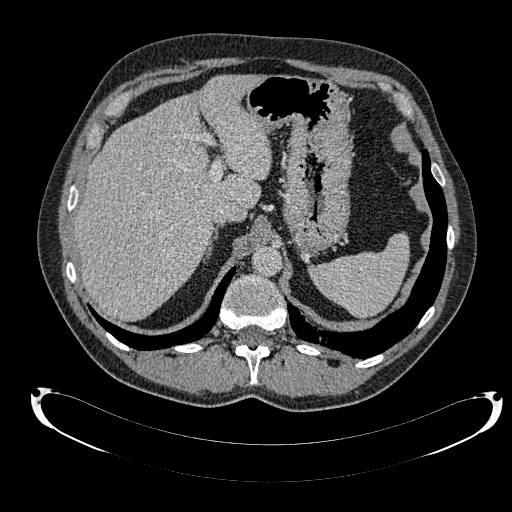 CT image. Liver. liver:
  - 75,75,270,319